FLAIR MR image.
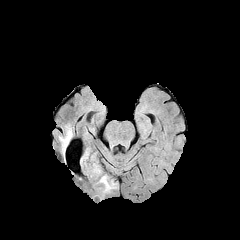
T1-weighted magnetic resonance.
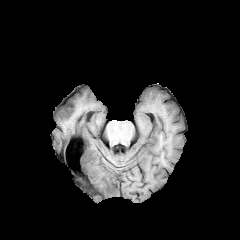
Post-contrast T1-weighted MR.
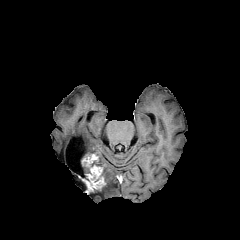
T2-weighted MR.
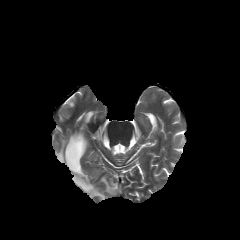
240x240 px. Brain.
Annotated regions:
• edema: {"x1": 99, "y1": 174, "x2": 118, "y2": 196}, {"x1": 60, "y1": 134, "x2": 71, "y2": 154}
• non-enhancing tumor core: {"x1": 82, "y1": 154, "x2": 95, "y2": 174}
• enhancing tumor: {"x1": 84, "y1": 155, "x2": 105, "y2": 191}